512x512 px; Abdomen; CT image

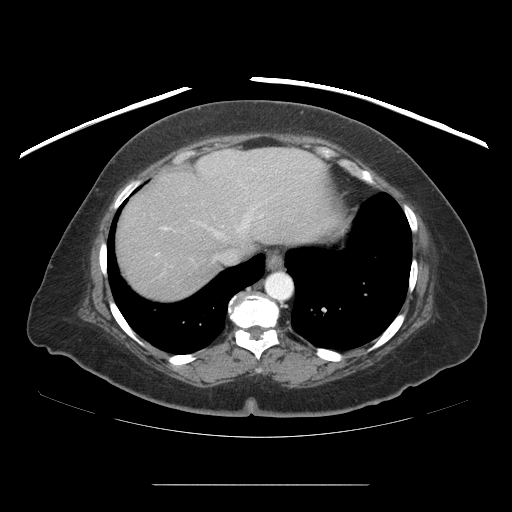 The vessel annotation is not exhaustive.
Hepatic vessel: 237 179 242 185, 244 187 246 188, 258 214 262 218, 236 203 261 232, 199 223 223 236, 161 226 169 230, 156 253 158 255, 212 252 236 261.